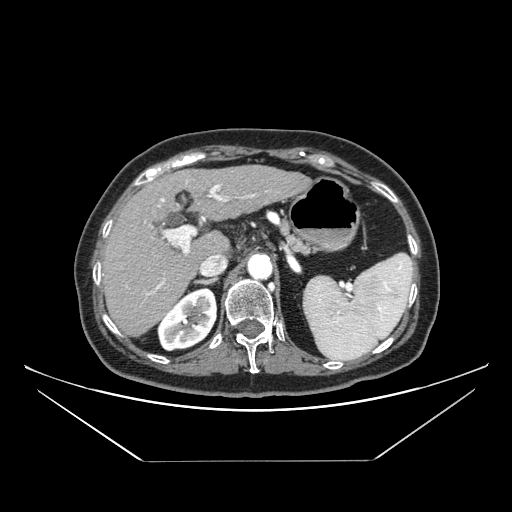 CT slice
The pancreas is at x1=277, y1=218, x2=314, y2=256.